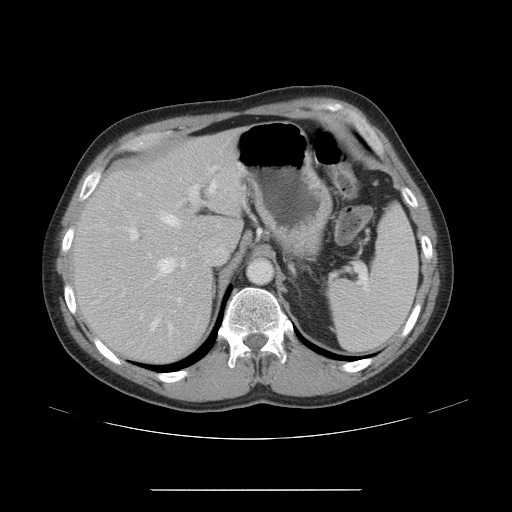

CT scan slice, Liver

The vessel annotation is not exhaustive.
<segmentation>
  <hepatic_vessel>region(217, 225, 218, 227); region(237, 165, 241, 176); region(177, 299, 181, 301); region(189, 184, 200, 202); region(210, 166, 216, 171); region(208, 181, 216, 193); region(132, 222, 134, 223); region(158, 257, 175, 273); region(126, 228, 137, 239); region(151, 319, 159, 330); region(138, 193, 140, 195); region(174, 246, 175, 248); region(158, 212, 180, 228); region(181, 258, 185, 266)</hepatic_vessel>
</segmentation>